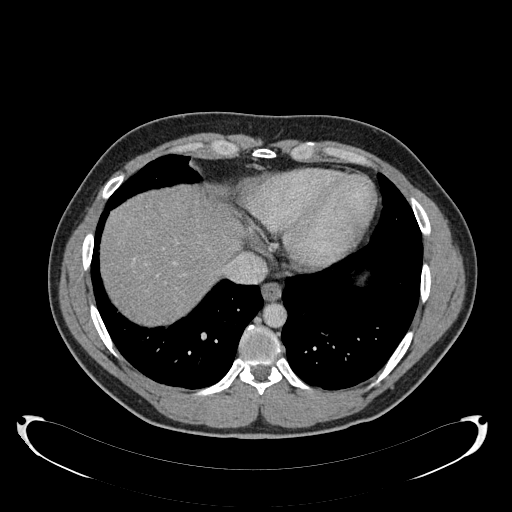 CT scan slice

Liver = box=[101, 187, 243, 323].